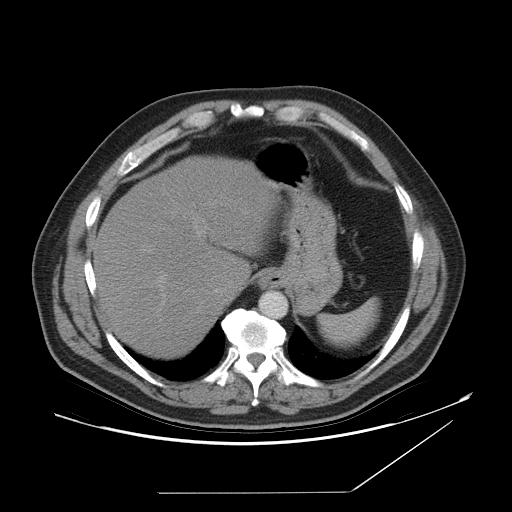
Computed tomography
{"spleen": ["box(320, 300, 377, 345)"]}